Brain | Slice 41/155 | Image size 240x240
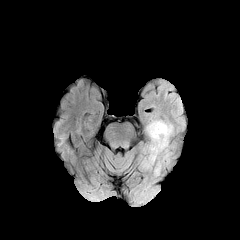
FLAIR MR.
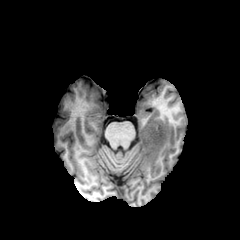
Same slice, T1-weighted magnetic resonance.
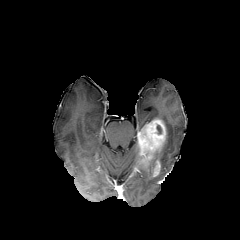
Post-contrast T1-weighted MR image.
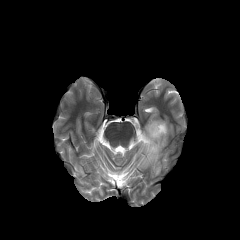
T2-weighted MR image.
<segmentation>
  <enhancing_tumor>left=137, top=119, right=166, bottom=166; left=153, top=161, right=160, bottom=177</enhancing_tumor>
  <edema>left=150, top=120, right=171, bottom=171</edema>
</segmentation>